FLAIR magnetic resonance.
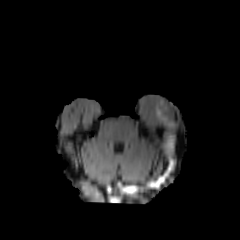
T1-weighted MR.
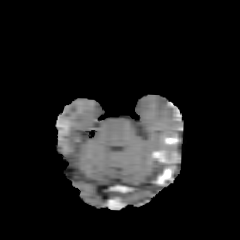
Post-contrast T1-weighted MR image.
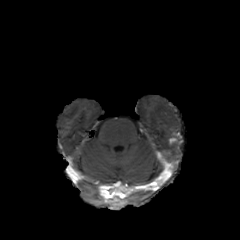
T2-weighted magnetic resonance.
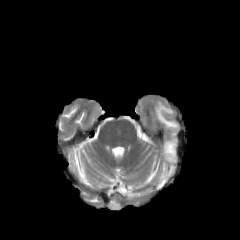
Brain
Edema: bounding box l=162, t=139, r=178, b=159; l=155, t=103, r=180, b=138.